FLAIR MR.
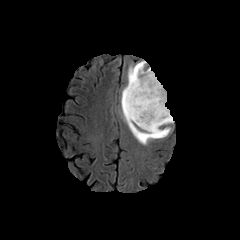
T1-weighted MR image.
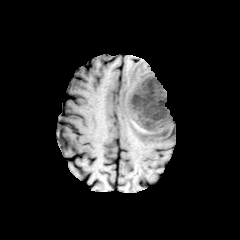
Post-contrast T1-weighted MR image.
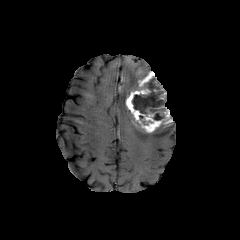
T2-weighted MRI.
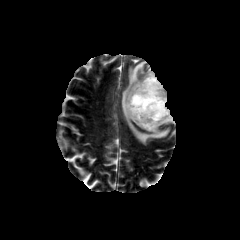
Brain
Enhancing tumor — 126,71,172,132.
Non-enhancing tumor core — 132,78,166,120.
Edema — 120,61,172,145.